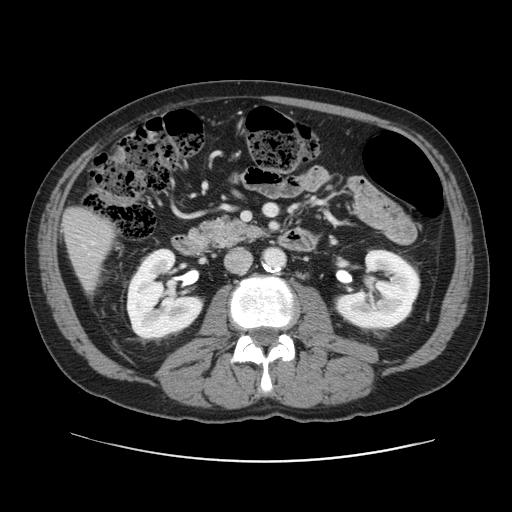
Liver | CT image

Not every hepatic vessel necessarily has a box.
The hepatic vessel is bounded by (x1=92, y1=242, x2=93, y2=244).